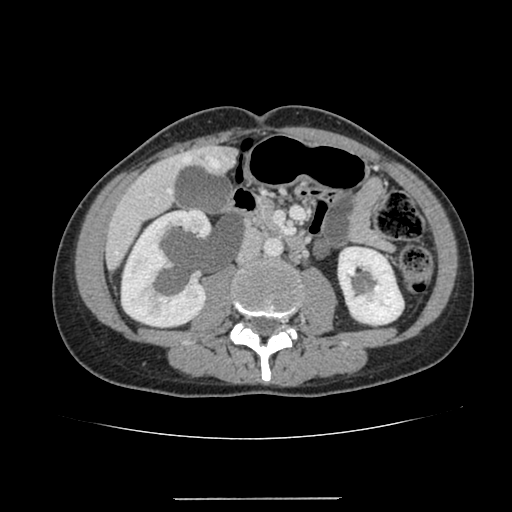 Image size 512x512 | CT scan slice
<segmentation>
  <liver>106:145:237:270</liver>
  <kidney>338:247:403:324, 122:210:209:326</kidney>
</segmentation>